CT image. Abdomen. Slice 513/722. Field of view 382x382 mm.

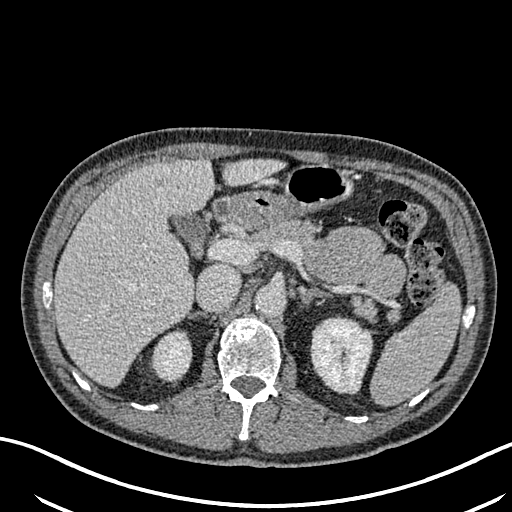 liver lesion: left=155, top=176, right=168, bottom=187 | liver: left=55, top=160, right=212, bottom=385; left=224, top=159, right=282, bottom=186 | kidney: left=312, top=319, right=371, bottom=391; left=154, top=333, right=191, bottom=379